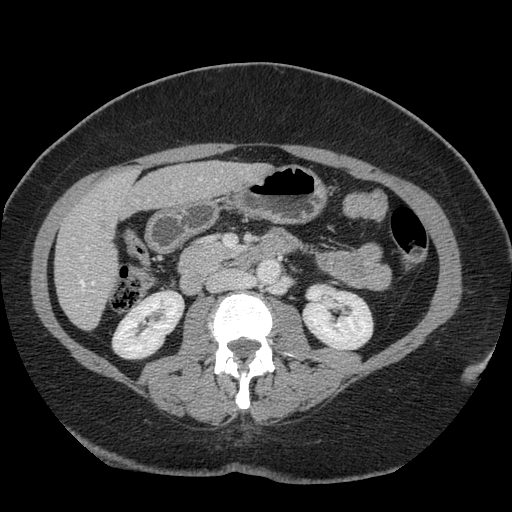

CT scan slice

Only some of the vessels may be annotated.
3 hepatic vessel regions are located at bbox(80, 256, 84, 259); bbox(92, 282, 94, 284); bbox(80, 280, 84, 293).